FLAIR magnetic resonance.
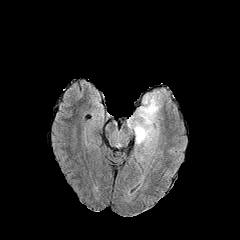
T1-weighted magnetic resonance.
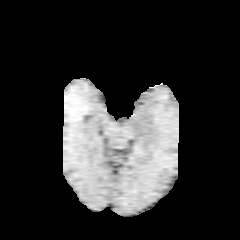
Post-contrast T1-weighted MR image.
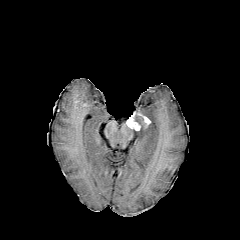
T2-weighted MR.
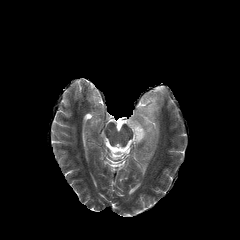
240x240 px, Head
Segmented structures:
• enhancing tumor: {"x1": 126, "y1": 107, "x2": 151, "y2": 131}
• edema: {"x1": 135, "y1": 89, "x2": 167, "y2": 162}